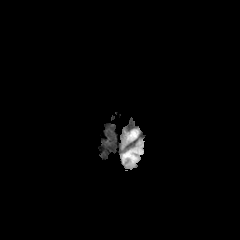
FLAIR magnetic resonance.
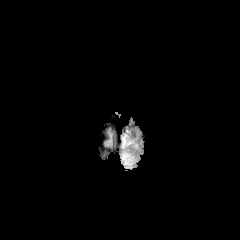
T1-weighted magnetic resonance.
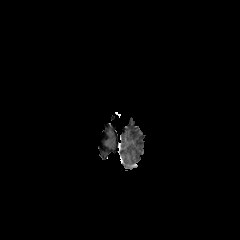
Post-contrast T1-weighted MR of the same slice.
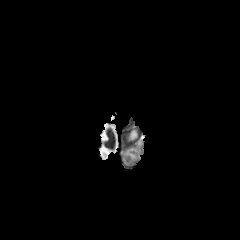
T2-weighted MRI of the same slice.
Edema: {"x1": 122, "y1": 145, "x2": 143, "y2": 166}, {"x1": 126, "y1": 130, "x2": 139, "y2": 142}.